FLAIR MRI.
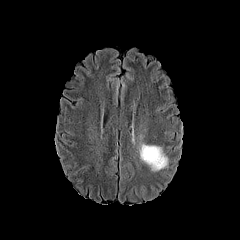
T1-weighted MR image.
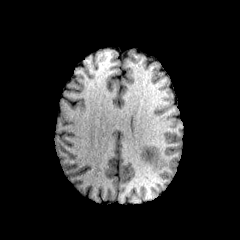
Post-contrast T1-weighted MRI.
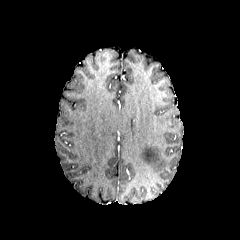
T2-weighted MRI.
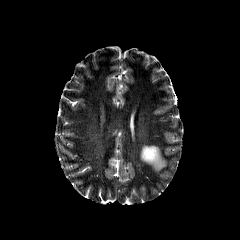
240x240
edema:
  - [x1=140, y1=146, x2=167, y2=170]